Brain. Field of view 240 mm wide, 1.00 mm slice spacing.
FLAIR magnetic resonance.
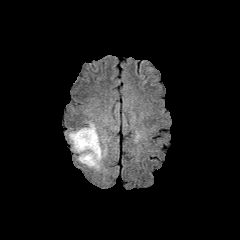
T1-weighted MR.
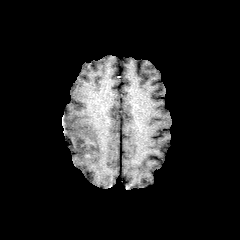
Post-contrast T1-weighted magnetic resonance.
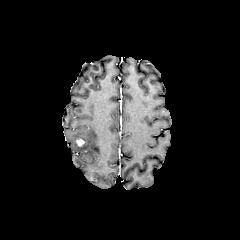
T2-weighted MRI.
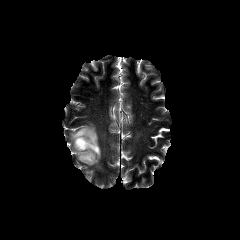
Enhancing tumor: rect(76, 138, 84, 147).
Non-enhancing tumor core: rect(75, 140, 87, 152).
Edema: rect(68, 121, 105, 170).